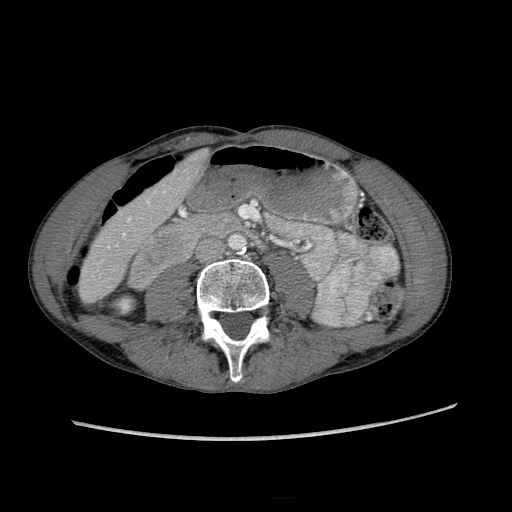 CT
liver:
  - {"x1": 81, "y1": 148, "x2": 206, "y2": 297}